CT image, Slice 459/722, 512x512 px, Liver
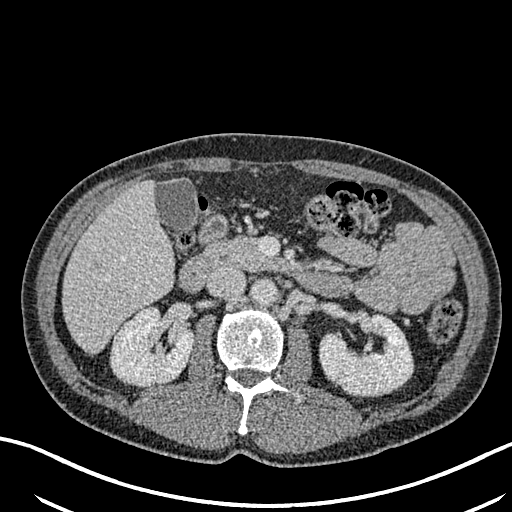

The focal liver lesion is bounded by x1=91, y1=260, x2=102, y2=270. 2 kidney regions are located at x1=320, y1=314, x2=412, y2=394; x1=112, y1=308, x2=192, y2=385. The liver appears at x1=64, y1=180, x2=174, y2=352.